Image width 353 mm, Computed tomography
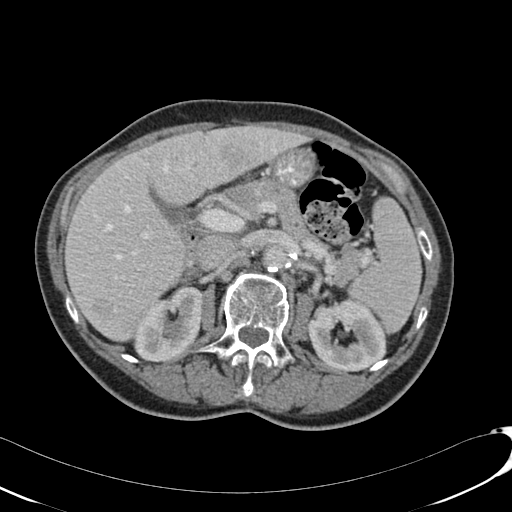

Segmented structures:
* liver lesion: box=[91, 298, 117, 319]; box=[219, 144, 253, 169]
* liver: box=[66, 127, 314, 339]
* kidney: box=[135, 287, 202, 361]; box=[308, 302, 385, 370]